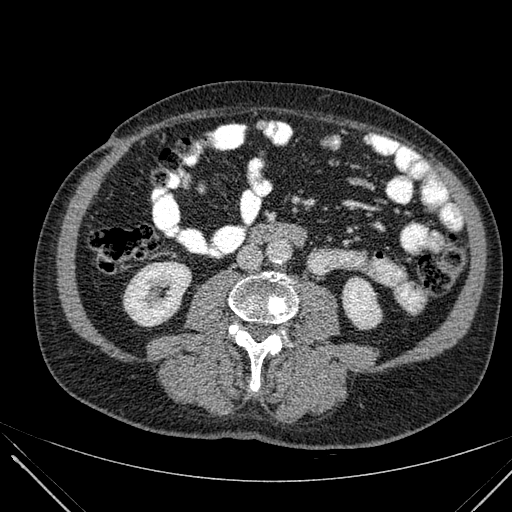

Abdomen. Image size 512x512. CT scan slice.
kidney: {"x1": 343, "y1": 278, "x2": 380, "y2": 328}, {"x1": 124, "y1": 262, "x2": 190, "y2": 325}